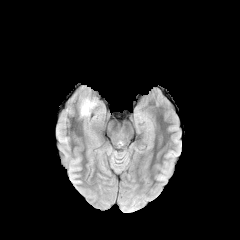
FLAIR MR image.
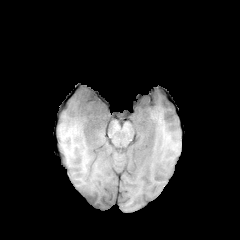
T1-weighted MR.
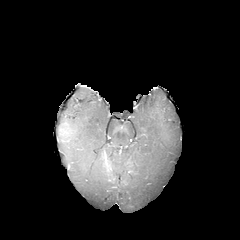
Post-contrast T1-weighted MRI.
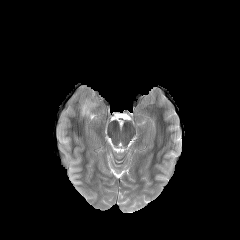
T2-weighted MRI of the same slice.
Brain
edema:
  - left=80, top=97, right=97, bottom=120